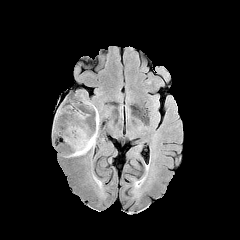
FLAIR MR image.
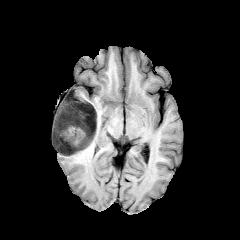
T1-weighted magnetic resonance.
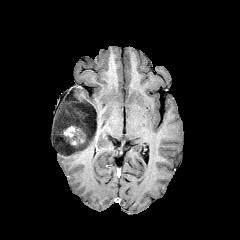
Post-contrast T1-weighted MR image.
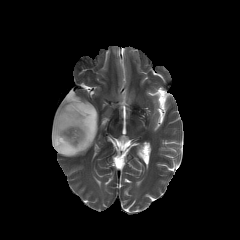
T2-weighted magnetic resonance.
Brain.
Enhancing tumor: bounding box 64 126 78 137.
Non-enhancing tumor core: bounding box 53 96 97 155.
Edema: bounding box 64 150 84 156.